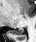
MRI slice.
Posterior hippocampus — l=11, t=28, r=23, b=35.